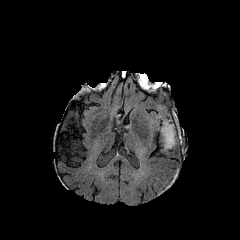
FLAIR MR image.
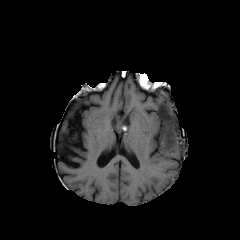
T1-weighted MR.
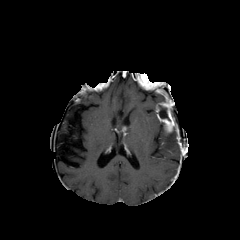
Post-contrast T1-weighted MRI.
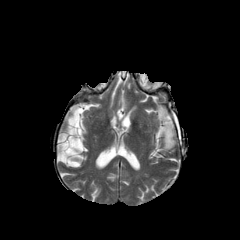
T2-weighted magnetic resonance.
Head; Image size 240x240
The edema lies within left=160, top=133, right=177, bottom=152. The enhancing tumor is bounded by left=158, top=103, right=177, bottom=132. 4 non-enhancing tumor core regions appear at left=156, top=104, right=167, bottom=117; left=161, top=122, right=179, bottom=138; left=139, top=78, right=150, bottom=89; left=162, top=92, right=173, bottom=111.